CT scan slice
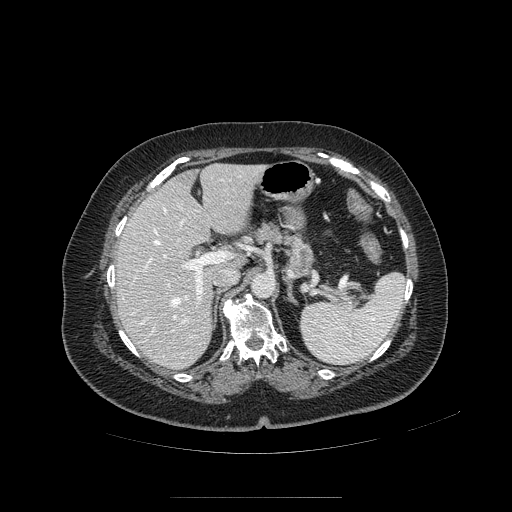 Segmented structures:
- pancreas: (249,220,317,277)
- pancreatic tumor: (295,249,314,267)